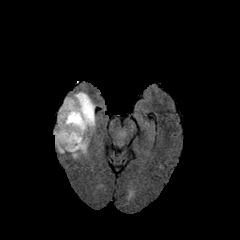
FLAIR MR image.
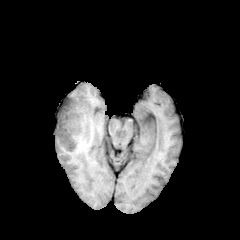
T1-weighted MRI.
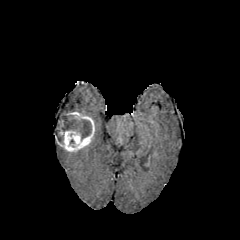
Post-contrast T1-weighted magnetic resonance of the same slice.
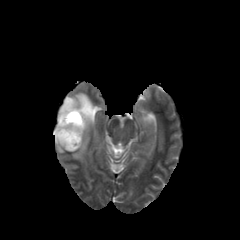
T2-weighted MR image.
240x240 px.
Non-enhancing tumor core: x1=54, y1=130, x2=63, y2=142; x1=57, y1=101, x2=92, y2=140.
Edema: x1=70, y1=144, x2=89, y2=160; x1=57, y1=91, x2=97, y2=129; x1=55, y1=139, x2=69, y2=154.
Enhancing tumor: x1=54, y1=112, x2=95, y2=151.